CT | Abdomen | Slice 8 of 41

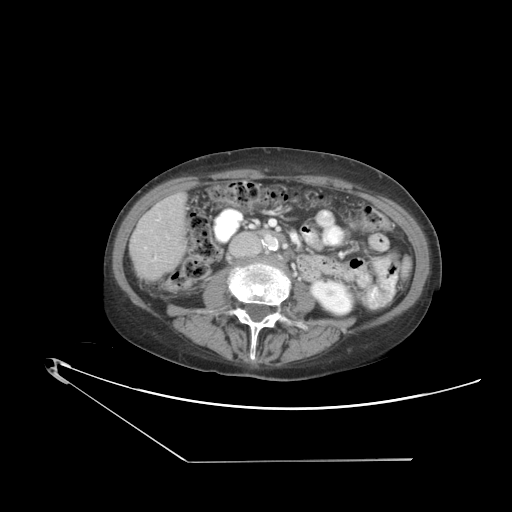
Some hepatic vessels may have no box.
Hepatic vessel = region(157, 218, 160, 220); region(153, 257, 156, 260).